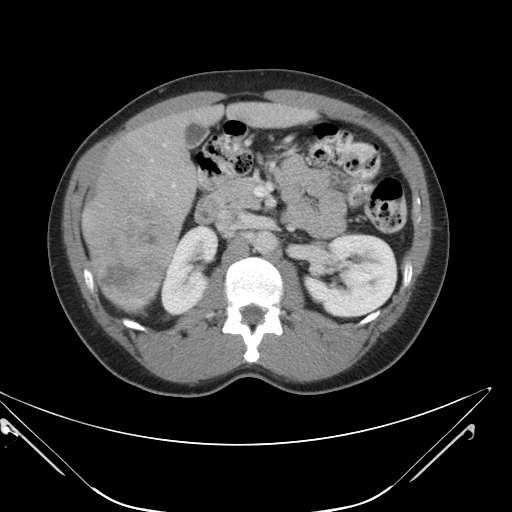
CT image
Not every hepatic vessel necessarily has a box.
The liver tumor lies within box=[96, 206, 176, 303]. 3 hepatic vessel regions appear at box=[163, 143, 165, 145]; box=[150, 159, 153, 161]; box=[172, 184, 175, 187].